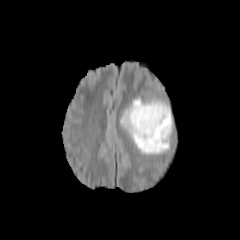
FLAIR MR.
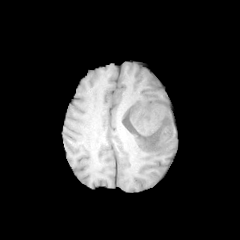
Same slice, T1-weighted MRI.
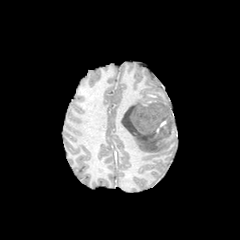
Same slice, post-contrast T1-weighted magnetic resonance.
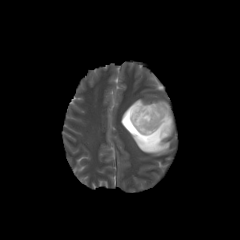
T2-weighted MR image of the same slice.
Image size 240x240
Edema = l=118, t=97, r=171, b=154.
Enhancing tumor = l=153, t=120, r=166, b=138.
Non-enhancing tumor core = l=122, t=102, r=173, b=141.